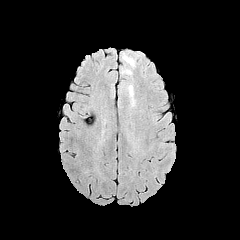
FLAIR MR image.
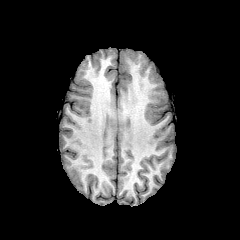
T1-weighted MRI.
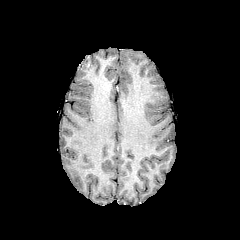
Post-contrast T1-weighted MR image.
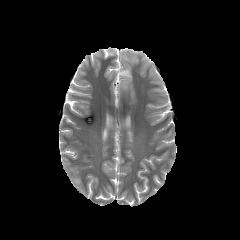
T2-weighted MRI of the same slice.
240x240
edema: left=120, top=50, right=140, bottom=79; left=126, top=82, right=133, bottom=99